FLAIR magnetic resonance.
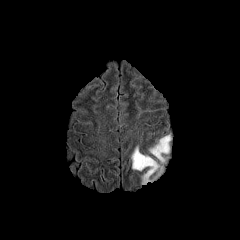
T1-weighted MR image.
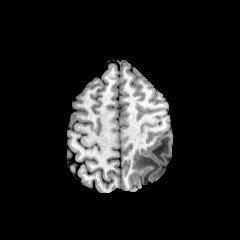
Post-contrast T1-weighted MRI.
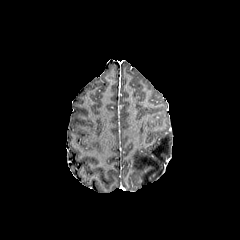
T2-weighted MR image.
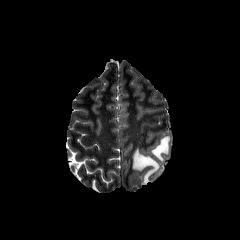
Edema = x1=132 y1=147 x2=158 y2=184, x1=149 y1=135 x2=170 y2=162.